Slice 43/110; MR image; Heart

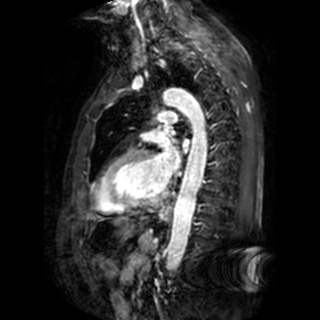
- left atrium: bbox=[157, 136, 180, 177]